Field of view 377 mm wide, 1.50 mm slice spacing. CT image.
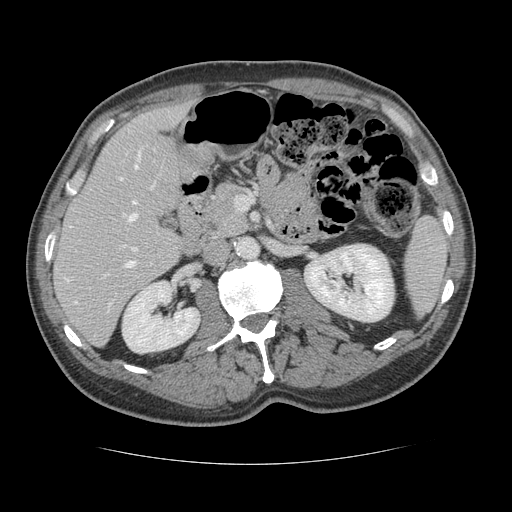 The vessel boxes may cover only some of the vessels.
13 hepatic vessel regions are located at 151:184:153:188, 119:177:121:179, 126:261:134:266, 107:302:110:309, 123:213:136:220, 104:274:105:276, 140:147:142:150, 135:163:138:168, 133:201:135:203, 65:278:68:280, 138:151:140:157, 75:301:76:303, 131:247:136:250.